Slice index 102
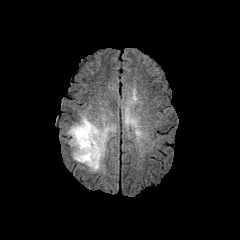
FLAIR magnetic resonance.
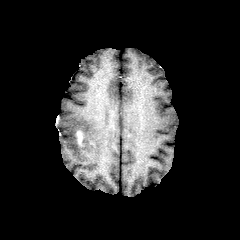
T1-weighted MR.
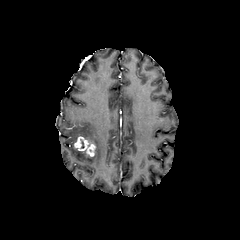
Post-contrast T1-weighted MR of the same slice.
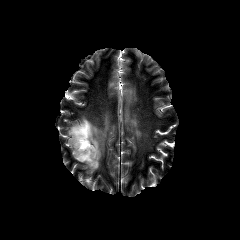
T2-weighted MR.
• edema: rect(122, 106, 137, 129); rect(66, 114, 115, 173)
• enhancing tumor: rect(74, 136, 95, 156)